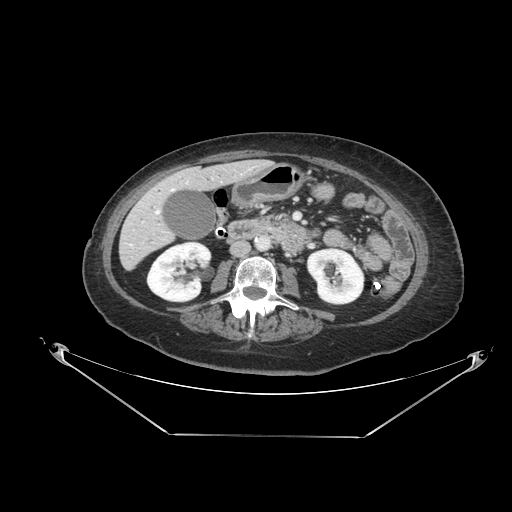

Image size 512x512 | Abdomen | CT image
<segmentation>
  <pancreas>(left=258, top=216, right=277, bottom=227)</pancreas>
</segmentation>